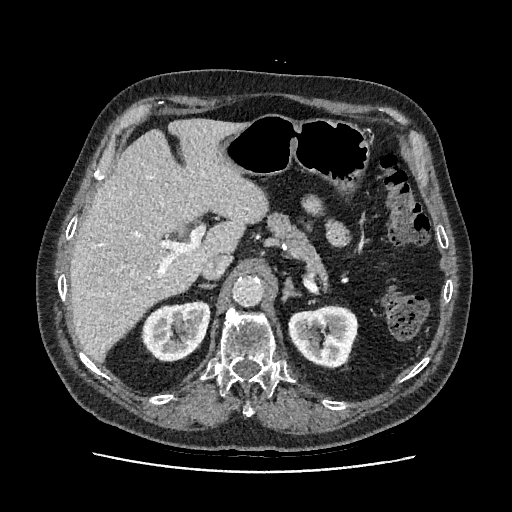
Abdomen | Image size 512x512 | CT
kidney:
  - left=144, top=302, right=209, bottom=360
  - left=289, top=307, right=356, bottom=366
liver:
  - left=70, top=119, right=266, bottom=361